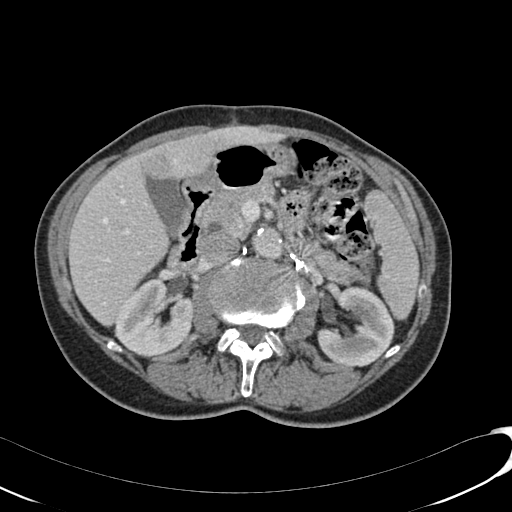
CT scan slice; Abdomen

2 liver lesion regions appear at {"x1": 147, "y1": 156, "x2": 169, "y2": 177}, {"x1": 213, "y1": 145, "x2": 226, "y2": 153}. 2 kidney regions are located at {"x1": 318, "y1": 288, "x2": 393, "y2": 365}, {"x1": 116, "y1": 279, "x2": 192, "y2": 355}. The liver is bounded by {"x1": 70, "y1": 127, "x2": 285, "y2": 325}.